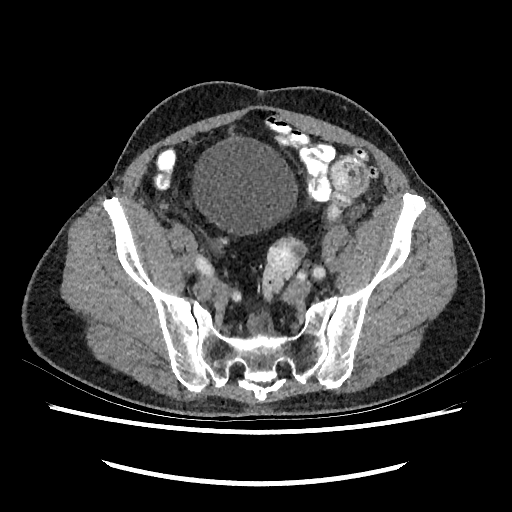

CT slice
<segmentation>
  <urinary_bladder>x1=193, y1=131, x2=297, y2=235</urinary_bladder>
</segmentation>